Image width 320 mm | Abdomen | CT
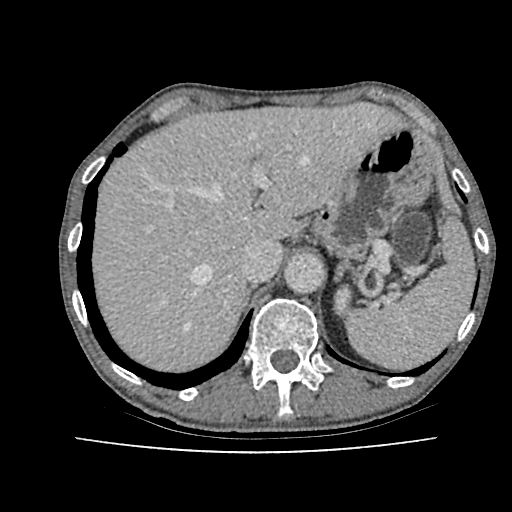 Segmented structures:
* liver: (x1=91, y1=104, x2=406, y2=371)
* kidney: (x1=338, y1=292, x2=347, y2=305)